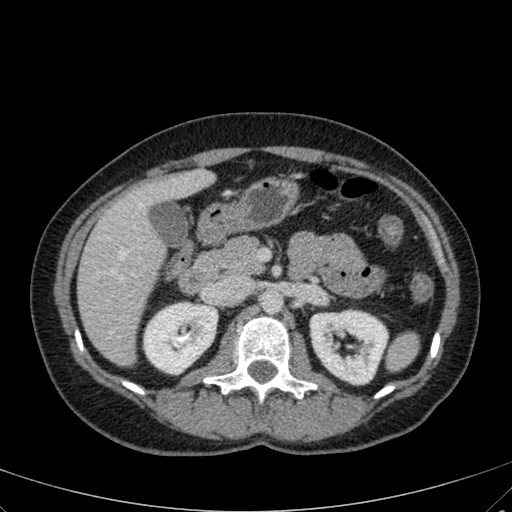 CT scan slice; 512x512; Abdomen
Liver: bounding box bbox(77, 170, 213, 365).
Kidney: bounding box bbox(311, 311, 387, 383); bbox(144, 303, 217, 373).